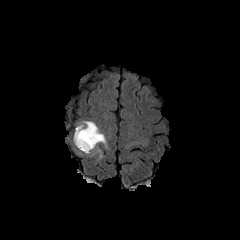
FLAIR magnetic resonance.
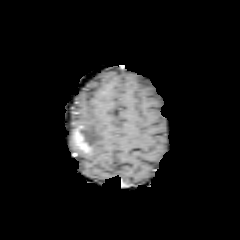
Same slice, T1-weighted MRI.
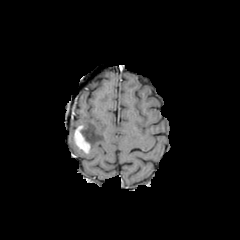
Post-contrast T1-weighted magnetic resonance.
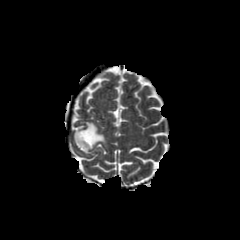
T2-weighted MRI.
240x240.
Annotated regions:
- non-enhancing tumor core: x1=80, y1=130, x2=94, y2=148
- edema: x1=80, y1=121, x2=106, y2=153
- enhancing tumor: x1=74, y1=125, x2=90, y2=153